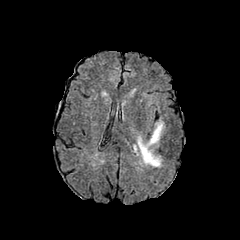
FLAIR MR image.
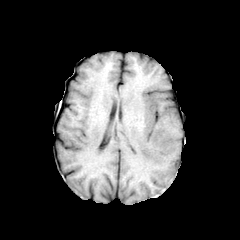
T1-weighted magnetic resonance.
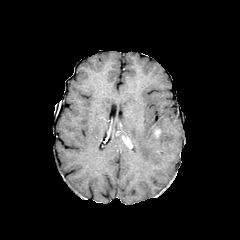
Post-contrast T1-weighted MR image.
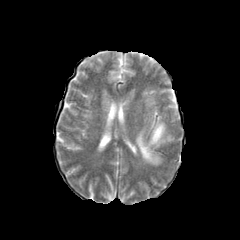
T2-weighted MRI.
Brain, 240x240
enhancing tumor: [152, 127, 161, 142] | edema: [132, 118, 166, 167]